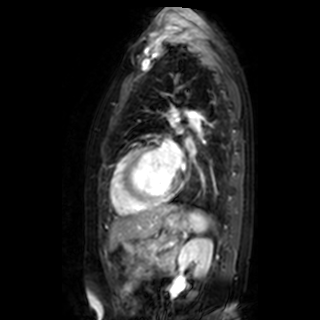

Heart; MRI
left_atrium:
  - 162:142:180:168
  - 185:137:192:149